Head.
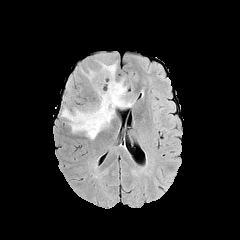
FLAIR magnetic resonance.
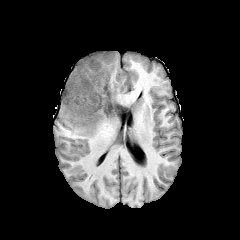
T1-weighted magnetic resonance of the same slice.
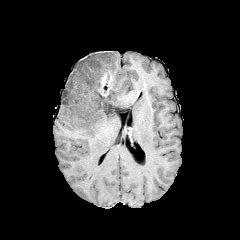
Post-contrast T1-weighted MR image.
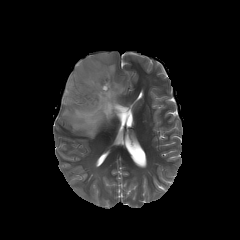
T2-weighted MR of the same slice.
Edema — bbox=[61, 55, 135, 139].
Enhancing tumor — bbox=[98, 72, 112, 95].
Non-enhancing tumor core — bbox=[96, 89, 117, 111].